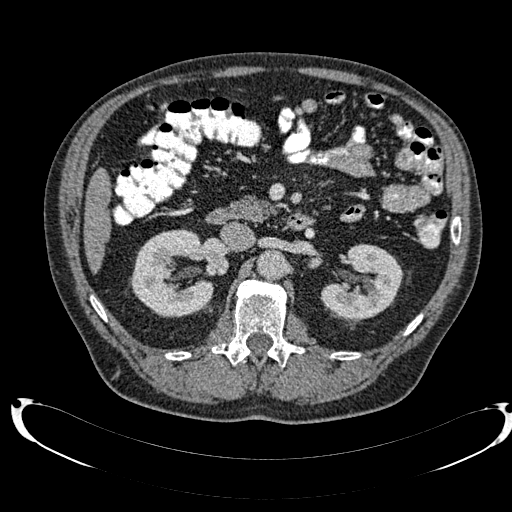

Liver | CT

2 kidney regions are bounded by 321, 244, 402, 321; 131, 229, 230, 316. The liver is at 83, 166, 110, 272.